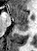 Hippocampus, MR image
Annotated regions:
• posterior hippocampus: bbox=[16, 23, 27, 33]
• anterior hippocampus: bbox=[9, 7, 27, 22]